CT image; Image size 512x512; Slice 575 of 689 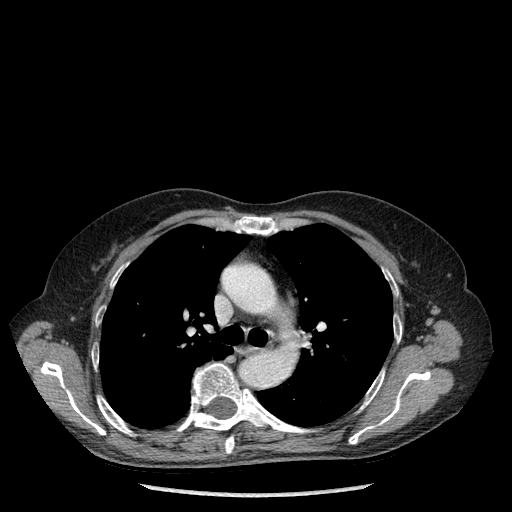

Bone at 97 395 134 435, 91 349 98 368, 110 266 122 287, 165 363 314 436, 393 315 401 342, 359 369 384 411, 225 436 234 453, 382 267 398 295, 349 371 430 444, 40 361 105 435, 233 216 278 235, 95 309 100 325.
Lung at 100 225 249 428, 257 224 392 426, 246 329 267 346.